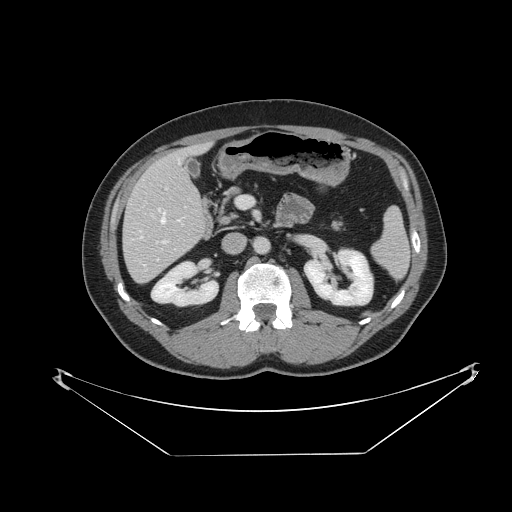

Abdomen. CT slice.
spleen:
  - box=[373, 209, 408, 277]